CT; Slice 360/630

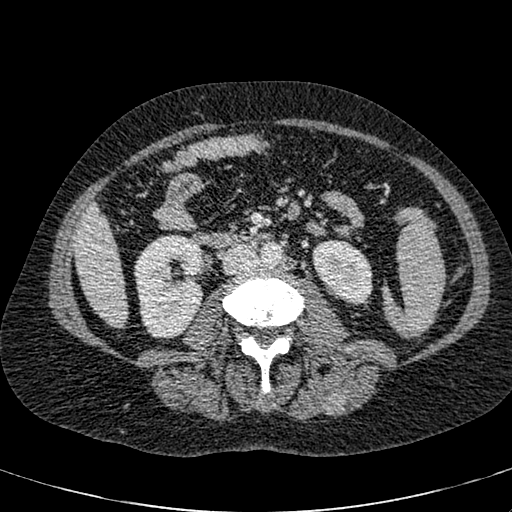 liver:
  - left=75, top=205, right=126, bottom=324
kidney:
  - left=313, top=241, right=371, bottom=303
  - left=135, top=235, right=202, bottom=337